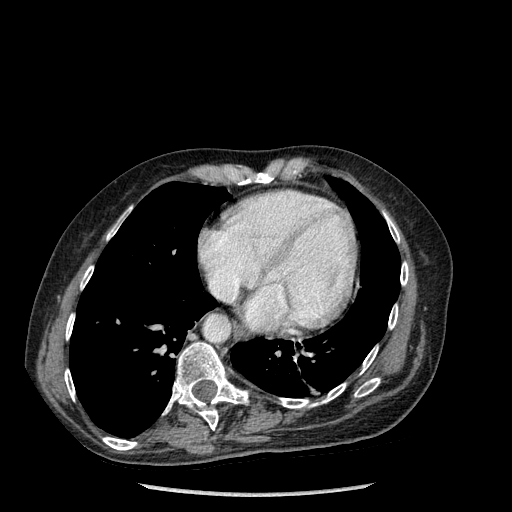

CT slice; Thorax

• bone: box=[384, 213, 399, 242]; box=[106, 206, 132, 240]; box=[238, 171, 273, 184]; box=[163, 342, 248, 430]; box=[354, 378, 380, 397]; box=[279, 383, 346, 408]; box=[64, 369, 74, 401]; box=[388, 304, 398, 329]; box=[80, 266, 93, 289]; box=[360, 345, 378, 374]; box=[65, 313, 74, 339]; box=[400, 262, 408, 285]; box=[102, 437, 136, 450]
• lung: box=[69, 182, 229, 437]; box=[231, 179, 400, 398]